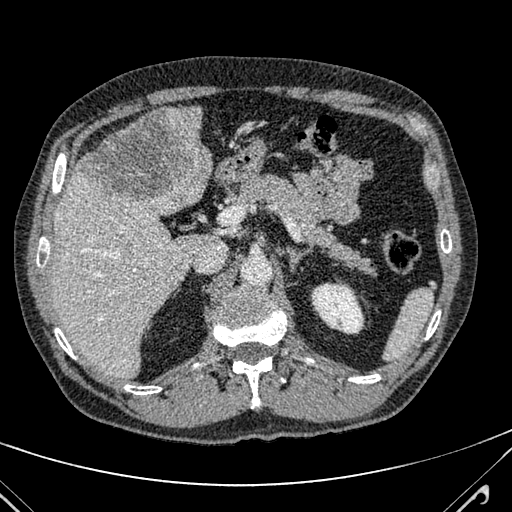
CT slice. Abdomen.
liver:
  - x1=50 y1=162 x2=211 y2=378
  - x1=167 y1=107 x2=202 y2=140
hepatic_lesion:
  - x1=77 y1=109 x2=210 y2=203